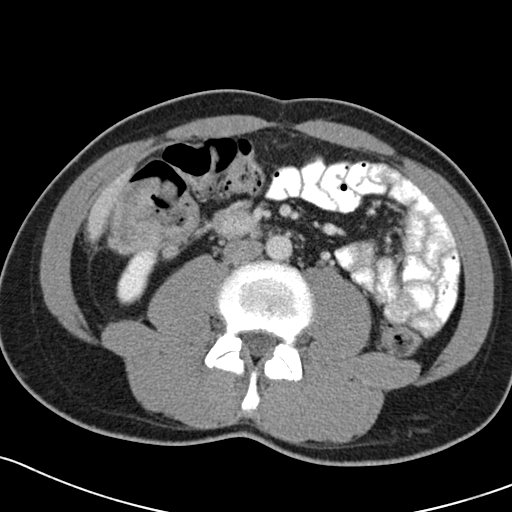
CT scan slice
Colon tumor: (108, 178, 199, 253).